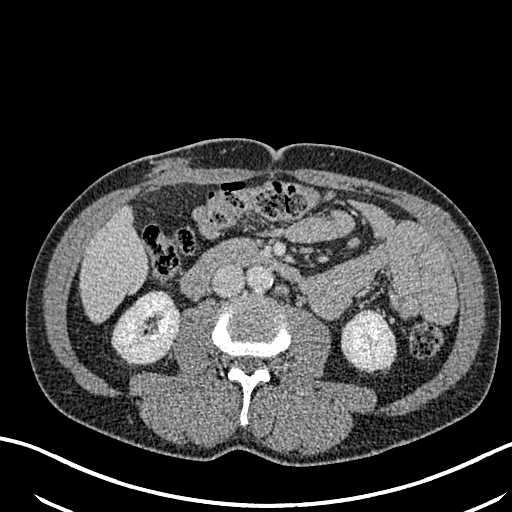

Computed tomography | 512x512
{"liver": ["(x1=80, y1=207, x2=146, y2=321)"], "kidney": ["(x1=342, y1=311, x2=395, y2=369)", "(x1=113, y1=292, x2=178, y2=362)"]}